Liver. Slice 536/846. Computed tomography.

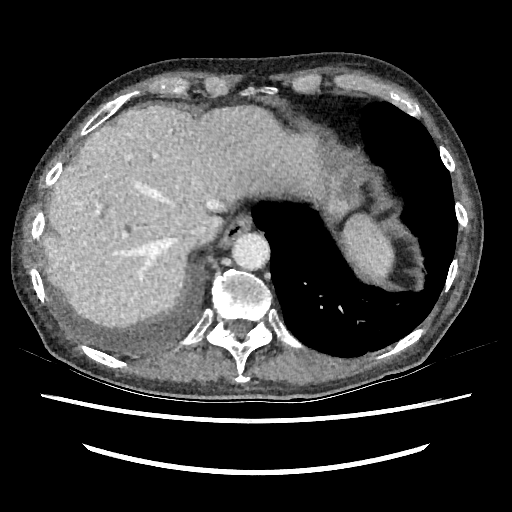 liver:
  - [x1=43, y1=105, x2=325, y2=325]